CT image, Liver 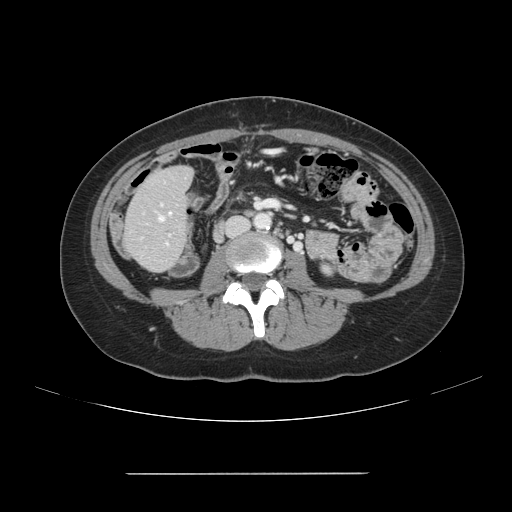

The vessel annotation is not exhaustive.
Hepatic vessel at 159, 217, 163, 220; 169, 212, 170, 214.